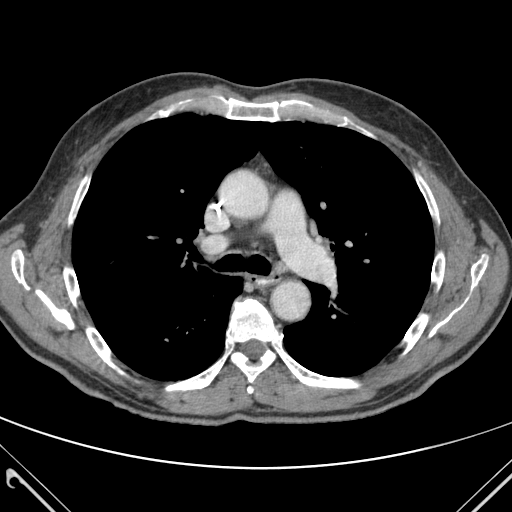
CT scan slice

lung:
  - [72, 113, 433, 380]
bone:
  - [11, 250, 29, 289]
  - [429, 296, 468, 336]
  - [416, 175, 439, 221]
  - [64, 268, 78, 305]
  - [36, 290, 73, 328]
  - [212, 97, 353, 125]
  - [166, 299, 358, 390]
  - [404, 314, 427, 353]
  - [69, 177, 89, 223]
  - [471, 255, 487, 290]
  - [86, 328, 115, 368]
  - [431, 253, 444, 287]
  - [157, 102, 182, 116]